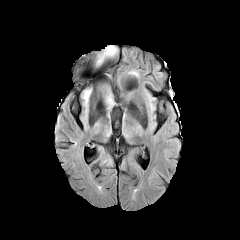
FLAIR MRI.
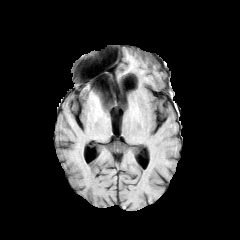
T1-weighted magnetic resonance.
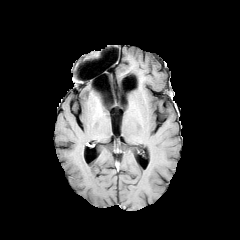
Same slice, post-contrast T1-weighted magnetic resonance.
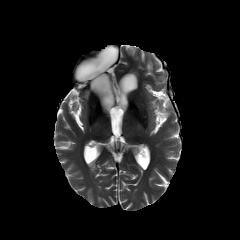
T2-weighted magnetic resonance of the same slice.
Brain. 240x240 px.
2 edema regions appear at x1=105, y1=46, x2=115, y2=54; x1=102, y1=90, x2=113, y2=111.